512x512, CT image

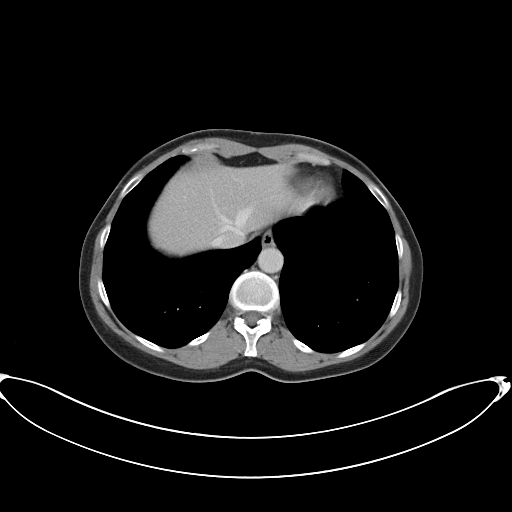
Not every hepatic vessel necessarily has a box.
2 hepatic vessel regions are located at (214, 237, 222, 243), (219, 206, 253, 234).